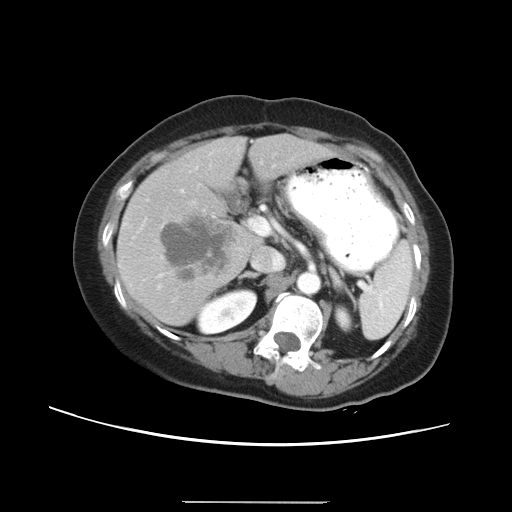 CT image. Liver.

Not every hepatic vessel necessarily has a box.
Hepatic vessel = <box>159,273,162,276</box>, <box>181,189,183,191</box>.
Liver tumor = <box>160,216,230,279</box>.